FLAIR magnetic resonance.
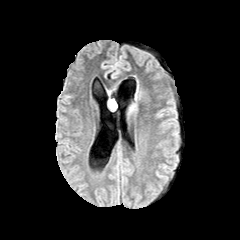
T1-weighted MR image.
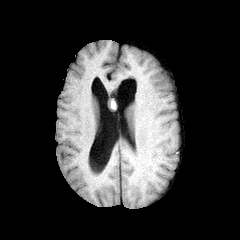
Post-contrast T1-weighted MR image.
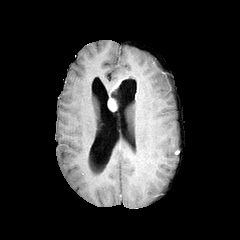
T2-weighted MR image.
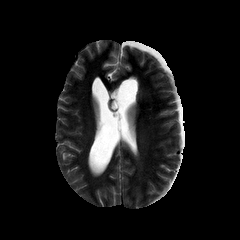
Enhancing tumor = region(108, 98, 115, 111).